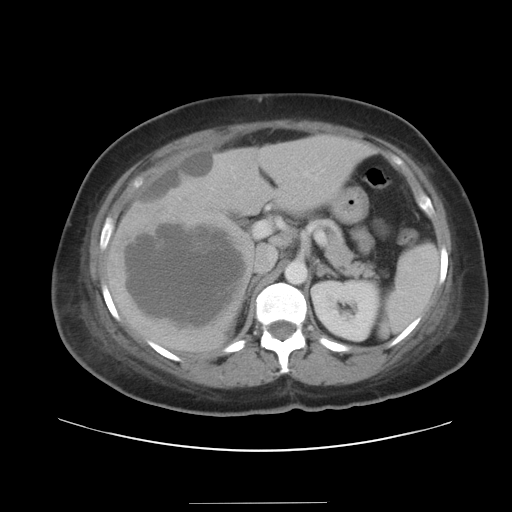
Image size 512x512. CT. Liver.
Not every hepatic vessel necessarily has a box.
liver tumor: (125, 224, 245, 328)